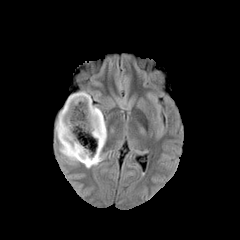
FLAIR magnetic resonance.
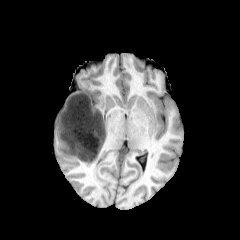
T1-weighted MR of the same slice.
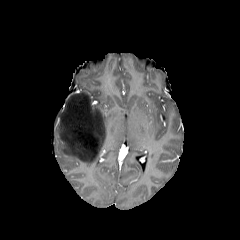
Post-contrast T1-weighted MR image.
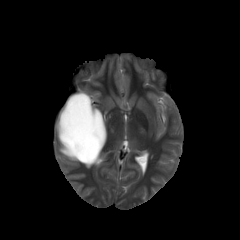
T2-weighted MRI of the same slice.
Head
Edema = rect(55, 124, 100, 167); rect(95, 106, 107, 144); rect(81, 90, 97, 101).
Non-enhancing tumor core = rect(56, 91, 105, 162).